512x512 px | Image width 352 mm | CT image | Slice index 23

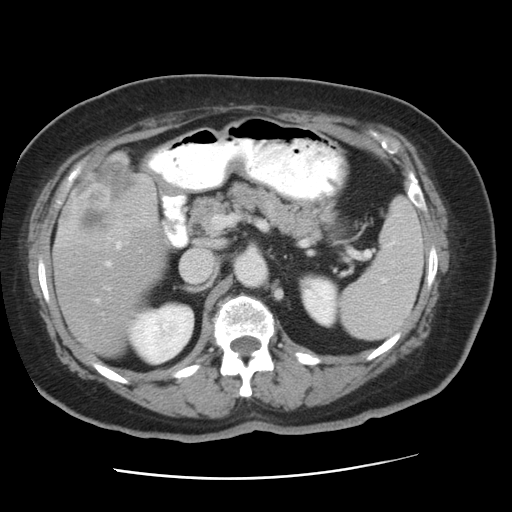 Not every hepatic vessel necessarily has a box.
The liver tumor is at 59:162:134:248. 5 hepatic vessel regions are located at 213:216:226:226, 105:262:110:264, 165:226:168:238, 117:242:119:247, 95:298:98:301.